Computed tomography, 512x512, Liver 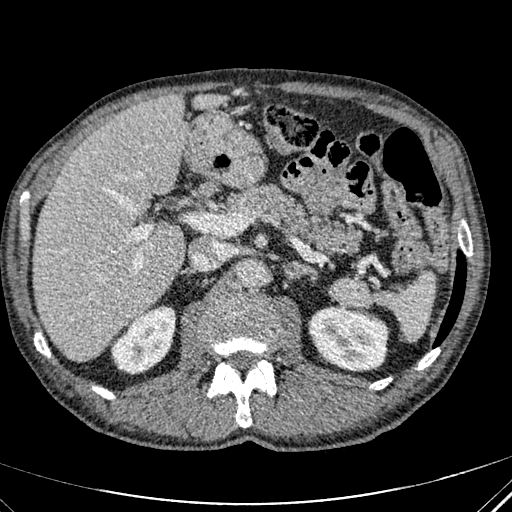
<segmentation>
  <focal_liver_lesion>rect(160, 96, 176, 107)</focal_liver_lesion>
  <liver>rect(34, 96, 187, 360); rect(202, 183, 215, 194); rect(194, 95, 222, 107)</liver>
  <kidney>rect(113, 308, 174, 372); rect(310, 308, 386, 369)</kidney>
</segmentation>